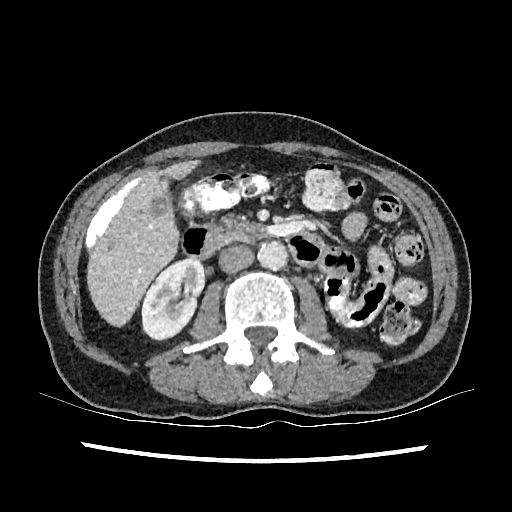 Abdomen | 512x512 px | CT image
Kidney — [142, 259, 203, 339].
Liver lesion — [149, 194, 170, 218].
Liver — [89, 161, 198, 324].